FLAIR MRI.
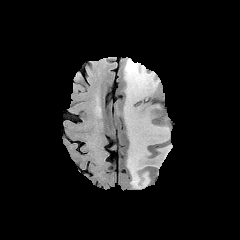
T1-weighted MR image.
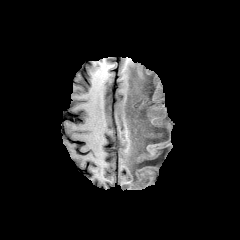
Post-contrast T1-weighted MRI.
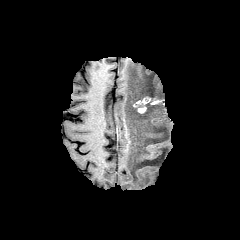
T2-weighted MRI.
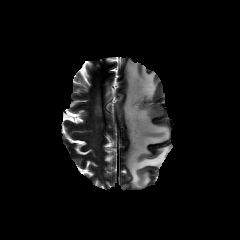
Edema at [122,60,170,188].
Non-enhancing tumor core at [132,96,149,126].